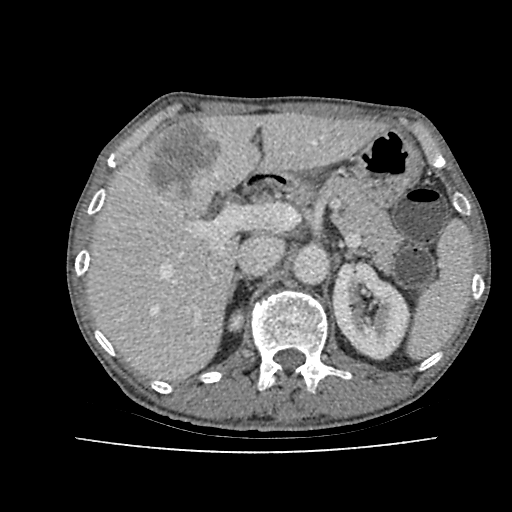

CT scan slice; Liver
liver: 89, 114, 383, 379 | hepatic lesion: 148, 122, 224, 198 | kidney: 334, 265, 408, 357